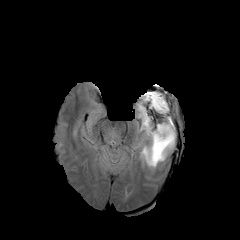
FLAIR MR image.
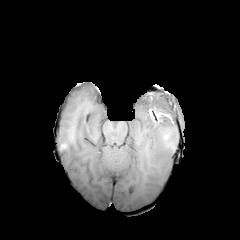
T1-weighted magnetic resonance.
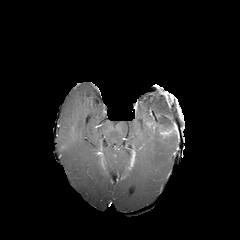
Post-contrast T1-weighted MR image.
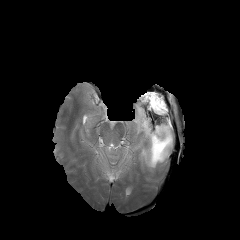
T2-weighted MR.
edema: bbox(100, 92, 175, 171) | non-enhancing tumor core: bbox(158, 126, 172, 131); bbox(134, 106, 142, 121); bbox(144, 119, 157, 131)